Slice 82 of 155. Image size 240x240.
FLAIR MR image.
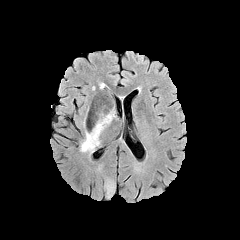
T1-weighted magnetic resonance.
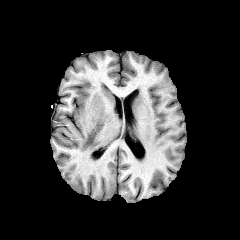
Post-contrast T1-weighted MR.
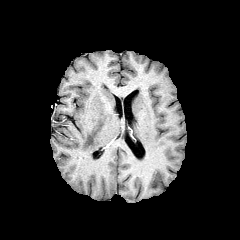
T2-weighted MRI.
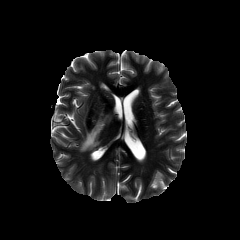
The edema is bounded by (79, 110, 116, 152).